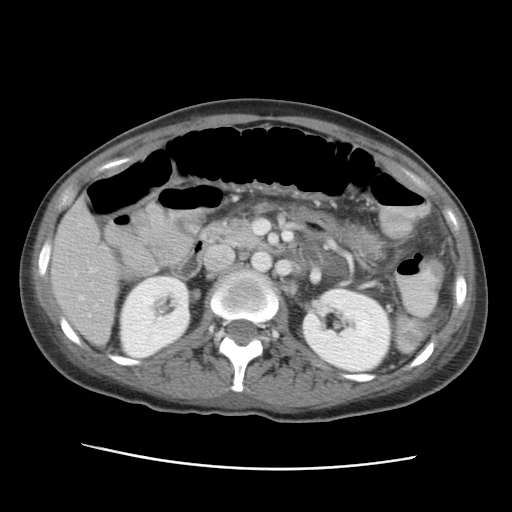

Liver | CT
{
  "kidney": [
    "x1=121 y1=277 x2=188 y2=357",
    "x1=303 y1=288 x2=390 y2=371"
  ],
  "liver": [
    "x1=51 y1=197 x2=117 y2=339"
  ]
}